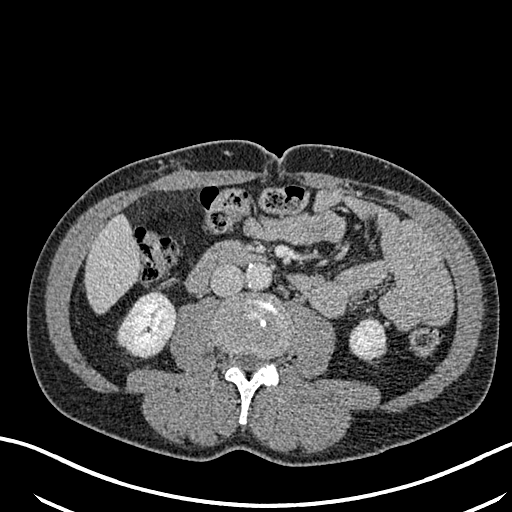 Liver, 512x512, CT image
Kidney — <box>119,293,175,356</box>, <box>350,320,384,357</box>.
Liver — <box>85,215,138,313</box>.